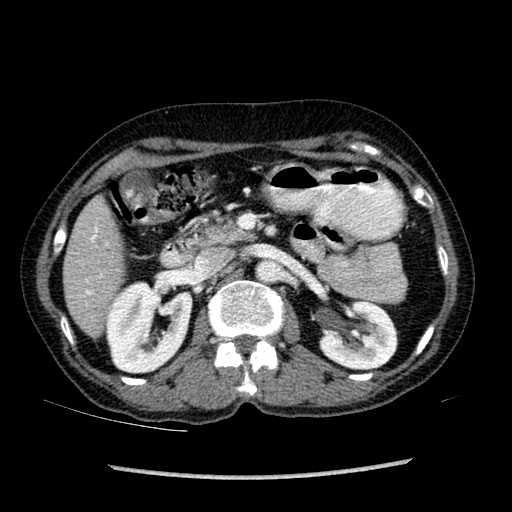

CT; Abdomen
2 kidney regions appear at [x1=319, y1=302, x2=395, y2=368], [x1=107, y1=279, x2=191, y2=372]. The liver is located at [x1=63, y1=209, x2=121, y2=329].